Image width 240 mm; Head
FLAIR MR.
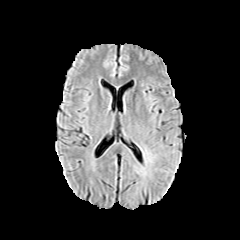
T1-weighted MR image.
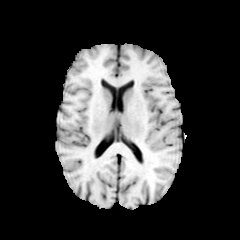
Post-contrast T1-weighted MR.
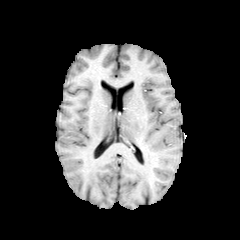
T2-weighted MR.
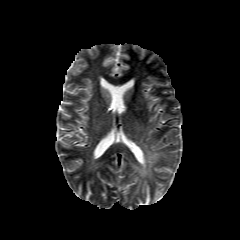
The edema is bounded by x1=144 y1=150 x2=153 y2=165.